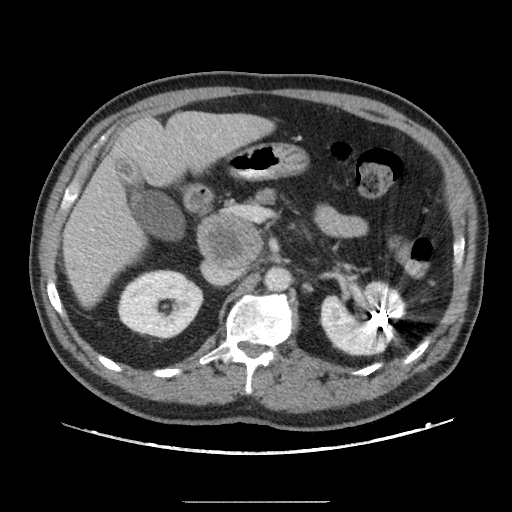

CT image

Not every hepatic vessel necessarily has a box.
liver tumor: left=66, top=254, right=88, bottom=279